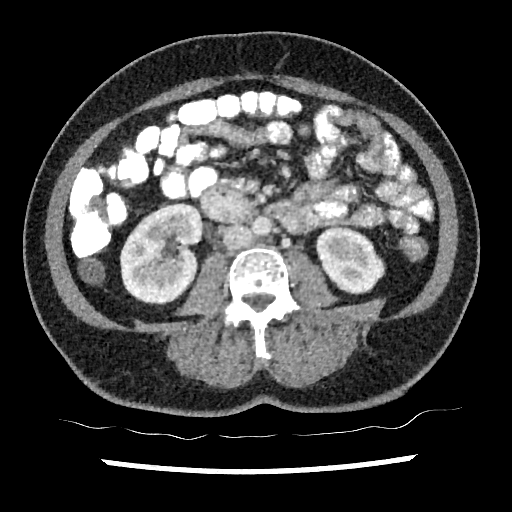

Computed tomography. Abdomen. {"kidney": ["<box>317,228,382,292</box>", "<box>121,204,201,302</box>"]}